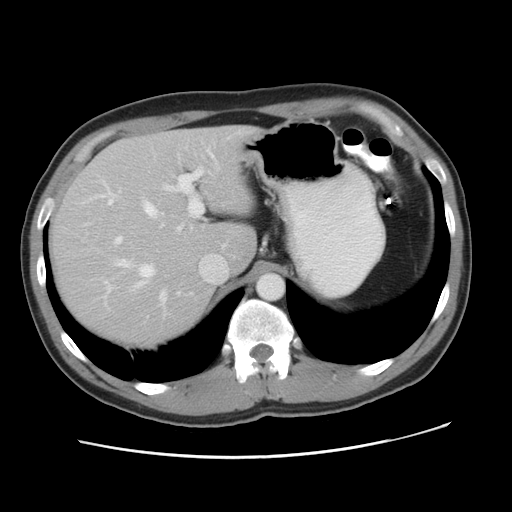
Abdomen | CT | Image size 512x512
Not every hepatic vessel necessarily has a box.
The principal 15 hepatic vessel regions (of 18) are located at <box>178,175,182,180</box>, <box>133,263,155,288</box>, <box>114,259,134,267</box>, <box>141,199,162,218</box>, <box>161,222,163,225</box>, <box>160,290,165,307</box>, <box>114,235,122,244</box>, <box>199,167,202,173</box>, <box>207,150,212,156</box>, <box>177,225,181,230</box>, <box>199,259,202,266</box>, <box>104,279,113,302</box>, <box>204,254,211,257</box>, <box>81,182,117,205</box>, <box>164,185,170,189</box>.